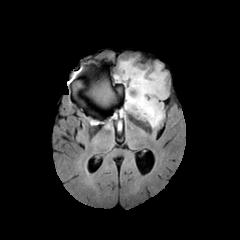
FLAIR magnetic resonance.
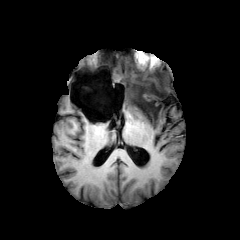
T1-weighted MR image.
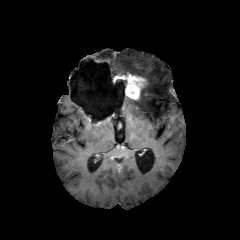
Same slice, post-contrast T1-weighted magnetic resonance.
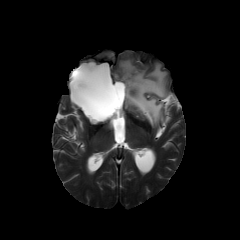
T2-weighted MRI of the same slice.
Image size 240x240
Edema — (118,59,168,128).
Non-enhancing tumor core — (94,84,114,103), (147,101,160,115), (126,74,148,106), (109,116,120,127).
Enhancing tumor — (114,72,145,99).